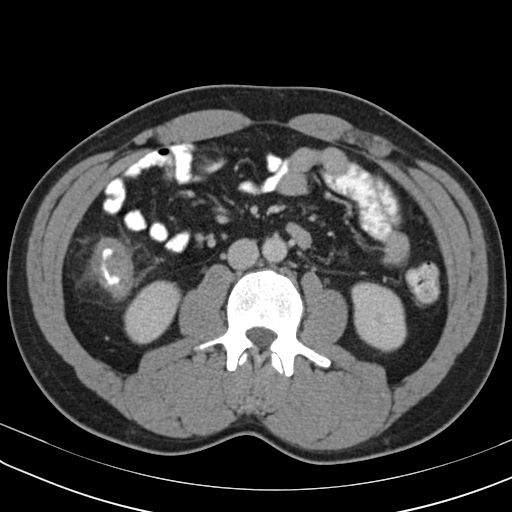 512x512 px, Computed tomography
The colon tumor is bounded by (92,239,133,299).